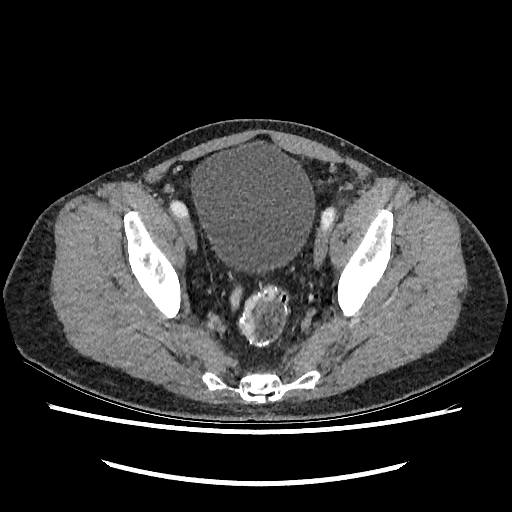
Computed tomography | Pelvis | Image size 512x512
Urinary bladder: <box>191,138,314,274</box>.